Field of view 479 mm wide, 5.00 mm slice spacing; CT image; Slice 23/36
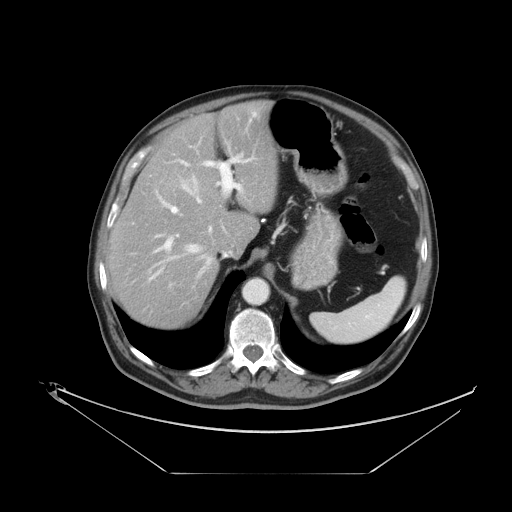

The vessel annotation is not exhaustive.
The top 15 hepatic vessel regions (of 19) are located at left=249, top=111, right=255, bottom=122; left=202, top=162, right=216, bottom=166; left=172, top=159, right=189, bottom=166; left=218, top=164, right=232, bottom=188; left=155, top=235, right=161, bottom=236; left=238, top=184, right=243, bottom=192; left=189, top=145, right=197, bottom=148; left=155, top=191, right=157, bottom=194; left=154, top=234, right=177, bottom=252; left=185, top=244, right=201, bottom=252; left=198, top=253, right=212, bottom=275; left=181, top=177, right=201, bottom=202; left=148, top=255, right=183, bottom=280; left=231, top=153, right=255, bottom=162; left=159, top=196, right=177, bottom=213.